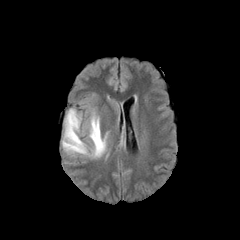
FLAIR MR.
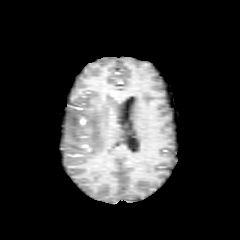
T1-weighted MR image.
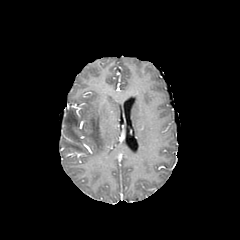
Post-contrast T1-weighted magnetic resonance.
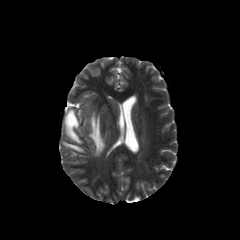
T2-weighted magnetic resonance.
Head
2 edema regions are bounded by region(89, 115, 105, 156); region(62, 109, 86, 153).